Slice 61 of 155.
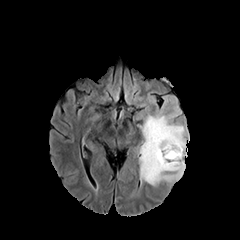
FLAIR MR image.
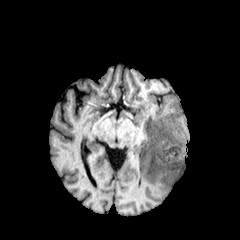
T1-weighted MR.
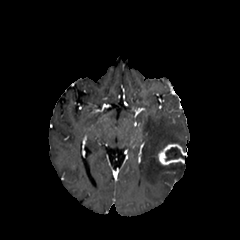
Post-contrast T1-weighted MRI.
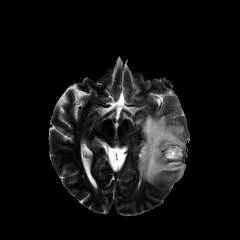
Same slice, T2-weighted magnetic resonance.
<segmentation>
  <enhancing_tumor>bbox(158, 144, 187, 164)</enhancing_tumor>
  <edema>bbox(140, 114, 186, 184)</edema>
  <non-enhancing_tumor_core>bbox(165, 146, 184, 161)</non-enhancing_tumor_core>
</segmentation>